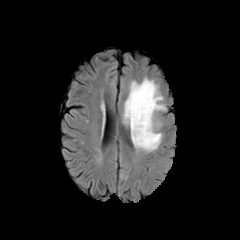
FLAIR MRI.
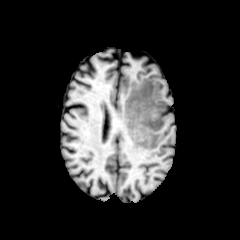
T1-weighted magnetic resonance.
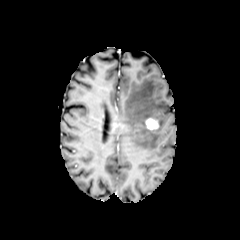
Same slice, post-contrast T1-weighted magnetic resonance.
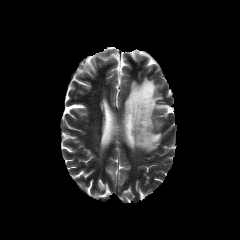
Same slice, T2-weighted magnetic resonance.
Head
Edema at bbox(124, 78, 166, 151).
Enhancing tumor at bbox(145, 118, 158, 129).